Image size 512x512 | Slice 55 of 89 | Computed tomography

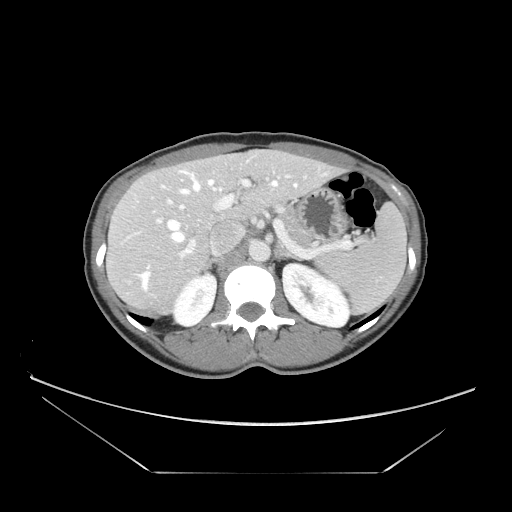

pancreas:
  - {"x1": 280, "y1": 207, "x2": 313, "y2": 248}